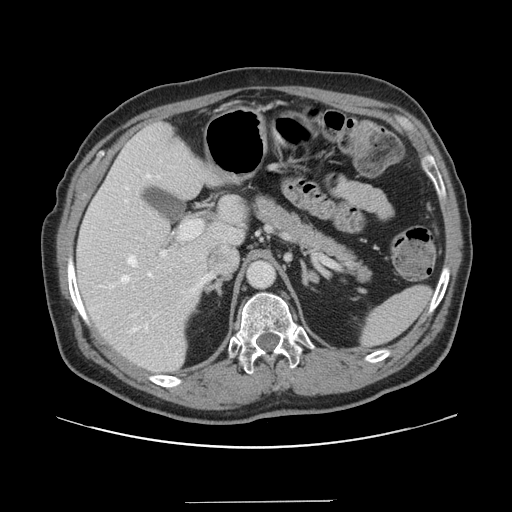 CT scan slice. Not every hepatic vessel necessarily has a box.
{"hepatic_vessel": ["x1=128, y1=326, x2=139, y2=332", "x1=125, y1=187, x2=128, y2=189", "x1=146, y1=174, x2=150, y2=177", "x1=148, y1=273, x2=151, y2=276", "x1=160, y1=251, x2=166, y2=256", "x1=127, y1=255, x2=136, y2=265", "x1=180, y1=220, x2=201, y2=239", "x1=153, y1=315, x2=156, y2=316", "x1=189, y1=274, x2=211, y2=292", "x1=121, y1=275, x2=129, y2=282", "x1=144, y1=323, x2=148, y2=331"]}